CT
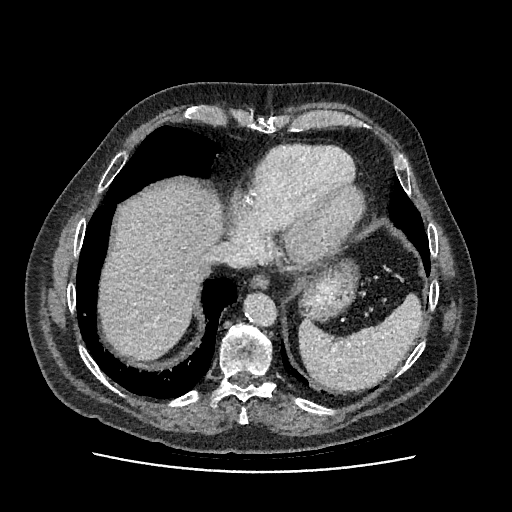

Liver at rect(98, 184, 222, 359).